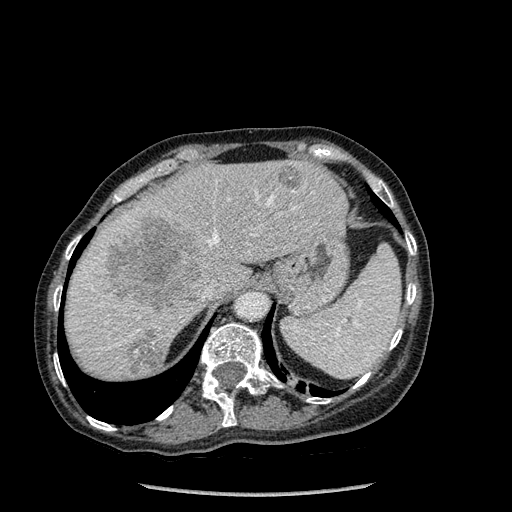

CT | Abdomen

{"bone": ["156:406:173:420", "406:283:416:304", "405:232:416:254", "113:193:122:203", "388:328:402:349", "53:353:65:385", "65:235:80:259", "87:416:115:431", "201:323:283:426", "306:397:330:403", "53:285:62:310", "371:179:394:207", "353:372:370:388"], "liver": ["65:160:348:381", "114:277:124:286"], "hepatic_lesion": ["283:198:290:209", "102:216:203:308", "127:329:164:371", "279:166:300:188"], "lung": ["70:235:90:270", "262:311:342:397", "57:325:204:424", "370:191:395:224"]}